Image size 512x512; CT scan slice

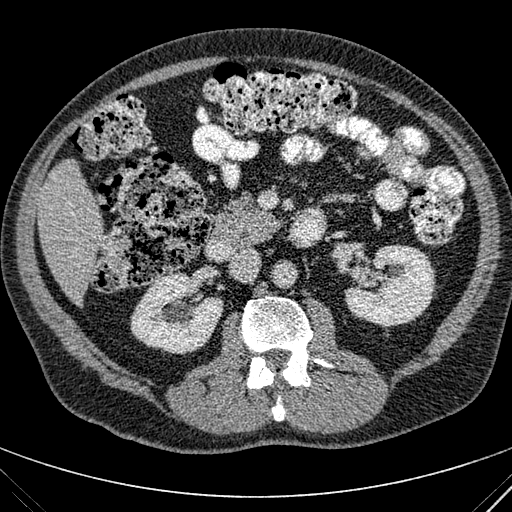 {
  "kidney": [
    "(131,271,222,353)",
    "(340,245,434,325)",
    "(355,250,366,262)"
  ],
  "liver": [
    "(37,160,102,306)"
  ]
}